CT

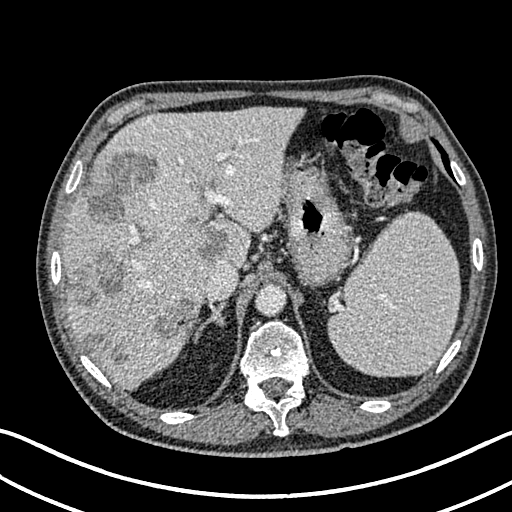 Liver = {"x1": 64, "y1": 107, "x2": 301, "y2": 387}.
Hepatic lesion = {"x1": 151, "y1": 299, "x2": 194, "y2": 342}, {"x1": 80, "y1": 332, "x2": 127, "y2": 364}, {"x1": 67, "y1": 248, "x2": 129, "y2": 305}, {"x1": 190, "y1": 217, "x2": 199, "y2": 223}, {"x1": 87, "y1": 152, "x2": 160, "y2": 225}, {"x1": 197, "y1": 226, "x2": 231, "y2": 260}.